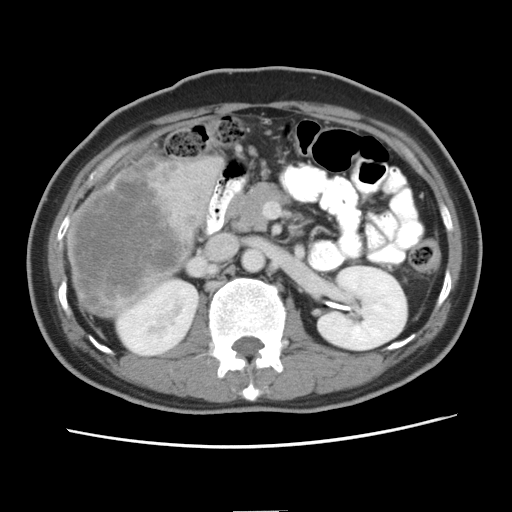
CT image.
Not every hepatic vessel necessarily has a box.
{
  "liver_tumor": [
    "[x1=70, y1=160, x2=199, y2=316]"
  ]
}